Slice 217 of 432 | Liver | Image width 383 mm | CT image | 512x512 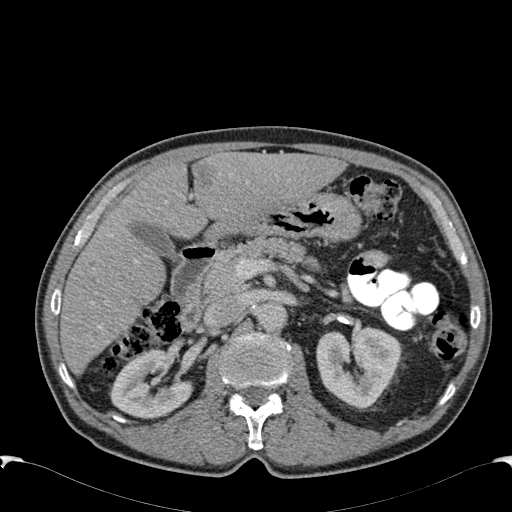

kidney:
  - x1=181 y1=357 x2=191 y2=371
  - x1=317 y1=328 x2=400 y2=407
  - x1=111 y1=350 x2=191 y2=417
liver:
  - x1=59 y1=159 x2=206 y2=375
  - x1=192 y1=152 x2=344 y2=226
hepatic_lesion:
  - x1=196 y1=163 x2=217 y2=187